512x512. CT image.

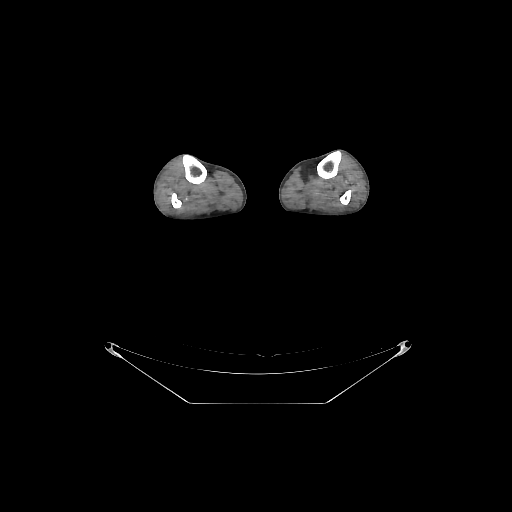

<segmentation>
  <bone>(left=340, top=190, right=351, bottom=204), (left=182, top=155, right=206, bottom=184), (left=171, top=193, right=181, bottom=208), (left=317, top=151, right=341, bottom=178)</bone>
</segmentation>